Field of view 240x240 mm.
FLAIR MR image.
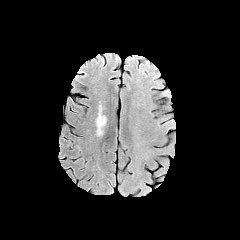
T1-weighted MR image.
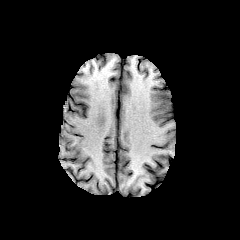
Post-contrast T1-weighted MR.
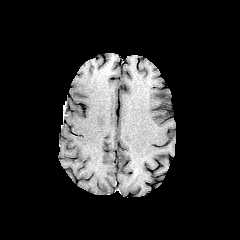
T2-weighted magnetic resonance.
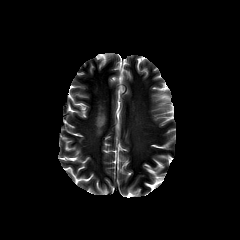
Edema — x1=96 y1=105 x2=106 y2=128.